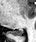 MRI slice
<segmentation>
  <posterior_hippocampus>9,29,23,36</posterior_hippocampus>
</segmentation>